MR image | Hippocampus | Field of view 36x48 mm
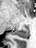

* posterior hippocampus: 13,26,28,38